FLAIR MRI.
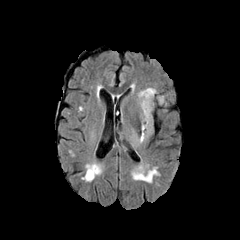
T1-weighted MRI.
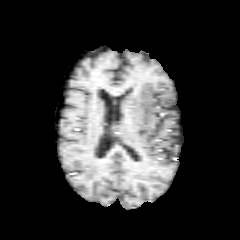
Post-contrast T1-weighted magnetic resonance.
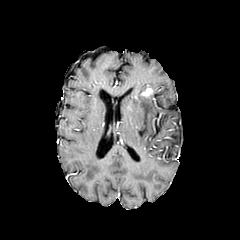
T2-weighted magnetic resonance.
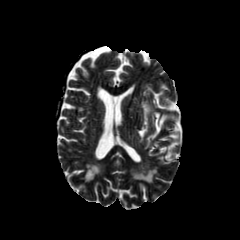
Image size 240x240; Head
Segmented structures:
• edema: 138:87:155:142